Slice index 12, Hippocampus, MR image 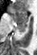

Segmented structures:
- posterior hippocampus: <box>16,23,26,32</box>
- anterior hippocampus: <box>8,8,28,22</box>